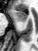

MRI slice; Medial temporal lobe

Anterior hippocampus at 11 10 27 21.